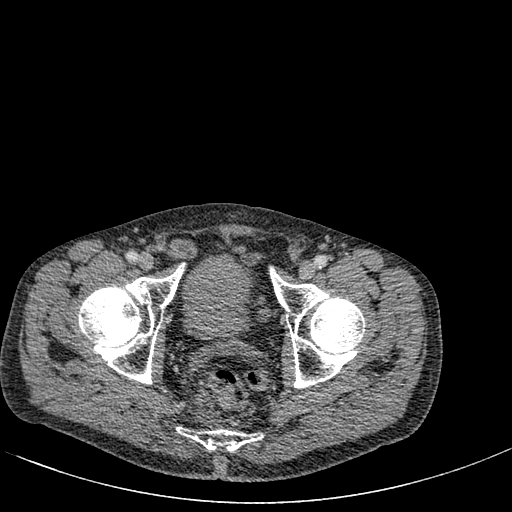
Image size 512x512; CT; Lower abdomen
<segmentation>
  <urinary_bladder>rect(175, 249, 263, 342)</urinary_bladder>
</segmentation>